CT slice. Slice 77 of 141. 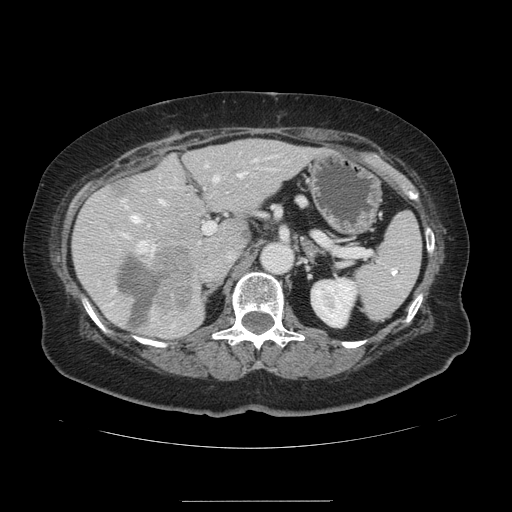
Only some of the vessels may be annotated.
Findings:
* hepatic vessel: [202, 220, 215, 233], [122, 233, 128, 236], [135, 241, 154, 254], [212, 176, 218, 181], [131, 215, 139, 221], [270, 156, 274, 156], [159, 199, 164, 204], [253, 158, 258, 160], [238, 172, 245, 177], [267, 168, 272, 169], [265, 157, 268, 157], [232, 254, 234, 256]
* liver tumor: [106, 182, 135, 201], [118, 246, 194, 330]